Slice 74/155
FLAIR MR.
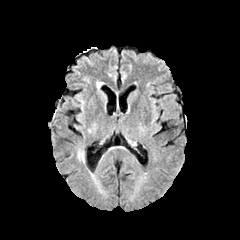
T1-weighted MRI.
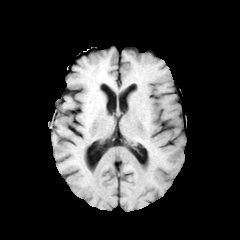
Post-contrast T1-weighted MR image.
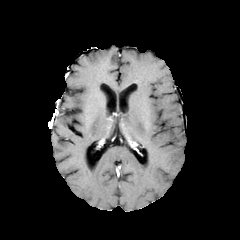
T2-weighted MR.
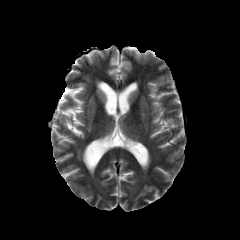
<segmentation>
  <edema>73,95,84,125</edema>
</segmentation>